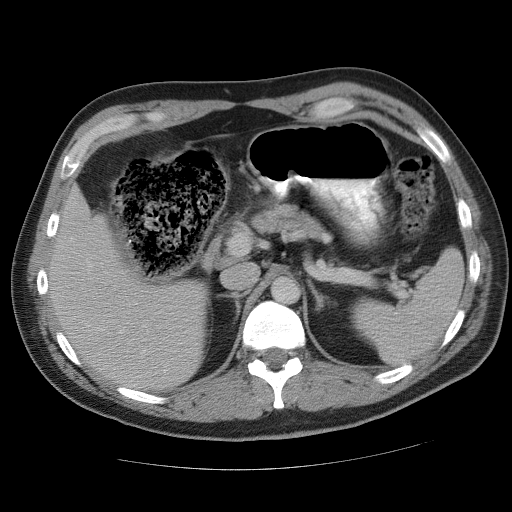 Computed tomography
spleen:
  - box=[353, 249, 462, 366]